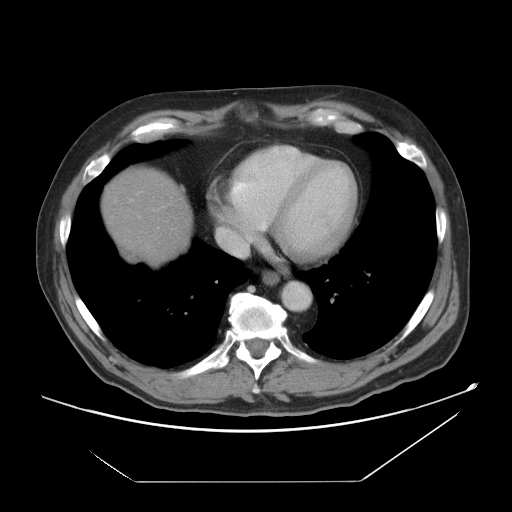 CT scan slice
The liver is located at [102, 168, 191, 265].